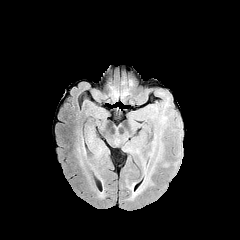
FLAIR MR image.
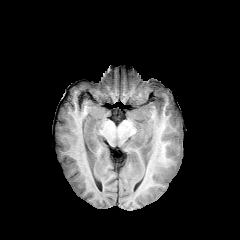
T1-weighted magnetic resonance.
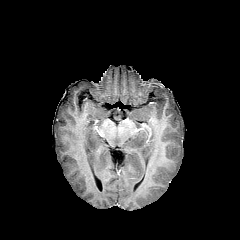
Post-contrast T1-weighted MRI.
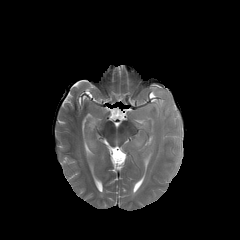
Same slice, T2-weighted MRI.
Head.
Segmented structures:
• edema: {"x1": 94, "y1": 142, "x2": 103, "y2": 159}